Field of view 240 mm wide, 1.00 mm slice spacing; Image size 240x240; Slice index 88
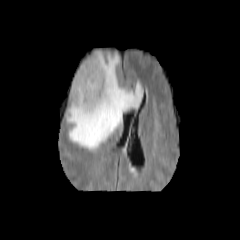
FLAIR magnetic resonance.
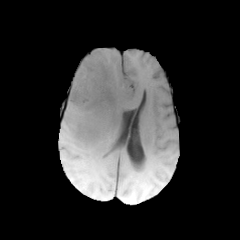
T1-weighted magnetic resonance.
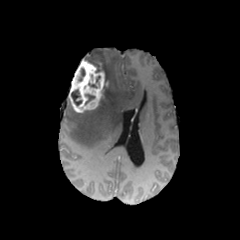
Same slice, post-contrast T1-weighted MRI.
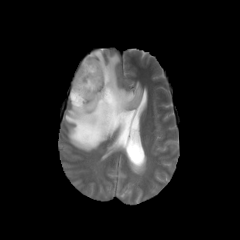
T2-weighted MR.
Enhancing tumor at [68, 59, 104, 113].
Non-enhancing tumor core at [85, 59, 108, 103], [71, 90, 82, 105].
Edema at [65, 50, 142, 151].